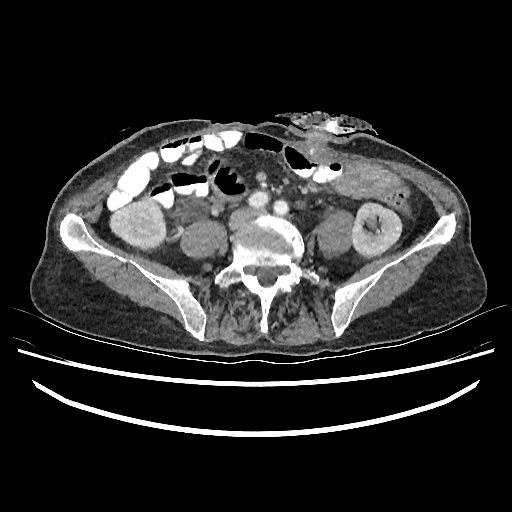
CT scan slice. Image size 512x512. Abdomen.
2 kidney regions are located at {"x1": 352, "y1": 203, "x2": 401, "y2": 254}, {"x1": 110, "y1": 196, "x2": 165, "y2": 247}.